CT, 512x512 px 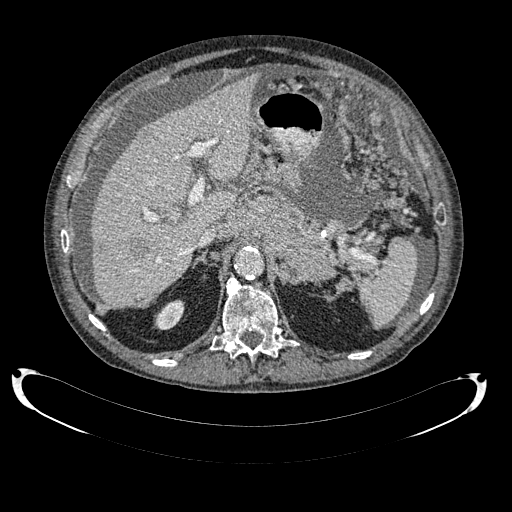
<segmentation>
  <kidney>156, 300, 183, 329</kidney>
  <liver_lesion>130, 238, 147, 256; 96, 244, 103, 252; 141, 126, 153, 139</liver_lesion>
  <liver>90, 73, 258, 308</liver>
</segmentation>